MR. Image size 33x59. Slice 6 of 29.

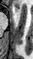 The anterior hippocampus lies within 15:8:17:10.